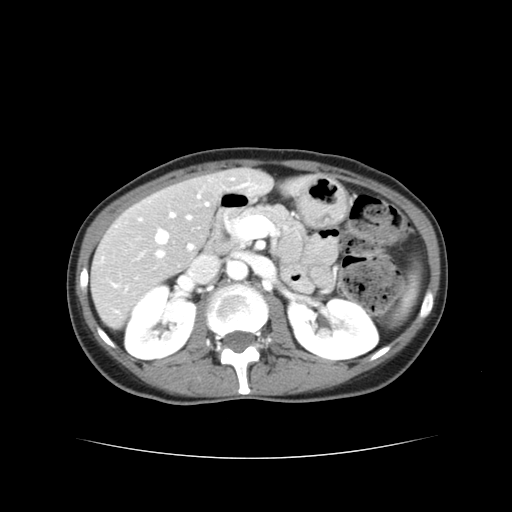
Abdomen | 512x512 px | CT scan slice
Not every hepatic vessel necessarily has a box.
Annotated regions:
• hepatic vessel: (x1=189, y1=245, x2=192, y2=248), (x1=157, y1=252, x2=162, y2=256), (x1=189, y1=217, x2=190, y2=218), (x1=171, y1=214, x2=174, y2=216), (x1=157, y1=230, x2=167, y2=242)